FLAIR MRI.
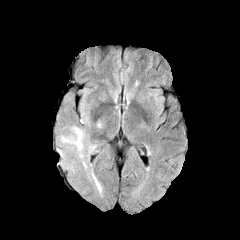
T1-weighted MRI.
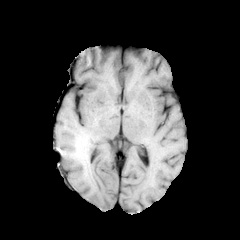
Post-contrast T1-weighted MR image.
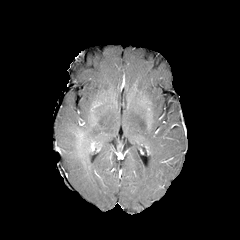
T2-weighted MRI.
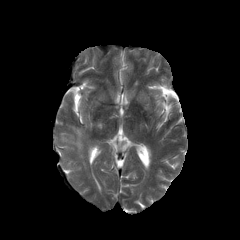
Head
edema: <box>58,126,97,165</box>